CT

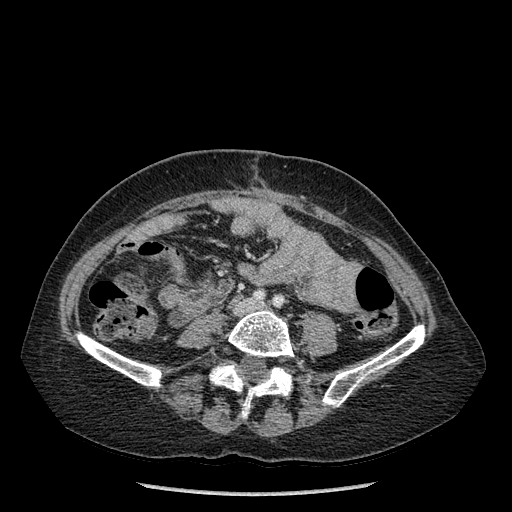
bone:
  - 210, 362, 245, 391
  - 322, 324, 425, 407
  - 228, 309, 293, 357
  - 76, 332, 161, 387
  - 241, 367, 292, 417